FLAIR MR.
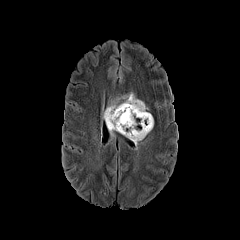
T1-weighted MR image.
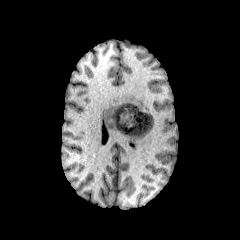
Post-contrast T1-weighted MR image.
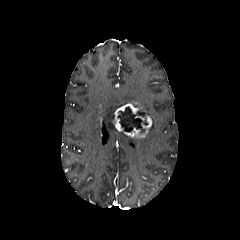
T2-weighted MRI.
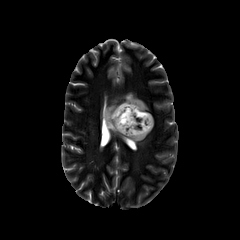
Non-enhancing tumor core — left=117, top=106, right=145, bottom=133.
Edema — left=103, top=99, right=117, bottom=131; left=124, top=94, right=136, bottom=103.
Enhancing tumor — left=113, top=103, right=152, bottom=139.